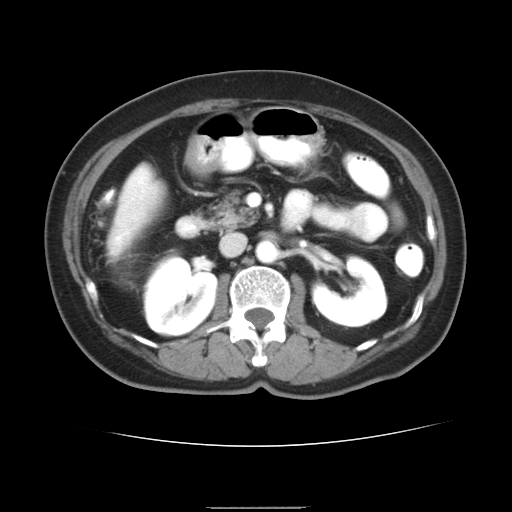
CT image | Liver

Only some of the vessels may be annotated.
Segmented structures:
- liver tumor: <bbox>112, 169, 157, 250</bbox>